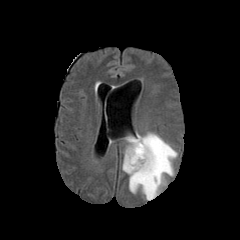
FLAIR MR.
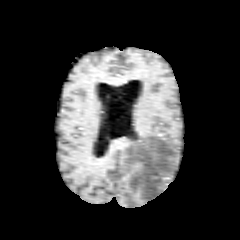
T1-weighted MR of the same slice.
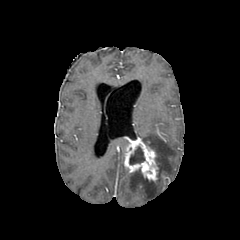
Post-contrast T1-weighted MR.
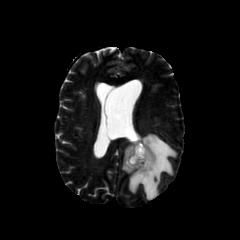
T2-weighted MR image of the same slice.
Brain
<segmentation>
  <edema>box(122, 132, 177, 200)</edema>
  <non-enhancing_tumor_core>box(129, 147, 144, 164)</non-enhancing_tumor_core>
  <enhancing_tumor>box(124, 136, 158, 182)</enhancing_tumor>
</segmentation>